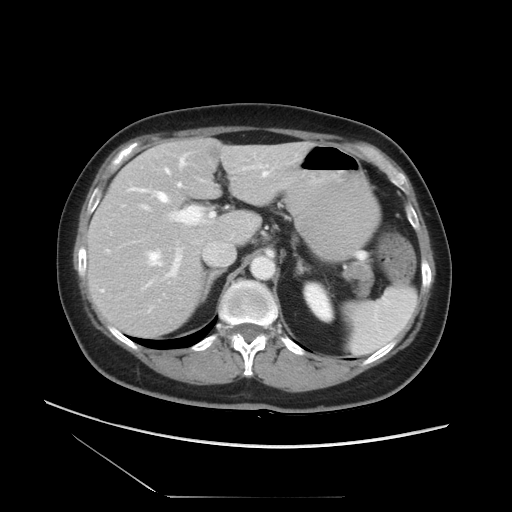

CT image

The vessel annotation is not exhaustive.
<segmentation>
  <hepatic_vessel>region(165, 168, 169, 173); region(242, 164, 272, 176); region(170, 206, 202, 224); region(148, 251, 161, 265); region(180, 154, 187, 166); region(156, 192, 168, 202); region(107, 250, 108, 252); region(178, 183, 180, 186); region(210, 221, 211, 222); region(101, 290, 103, 291); region(142, 205, 148, 209); region(209, 212, 214, 218); region(146, 281, 151, 287); region(129, 187, 147, 192); region(166, 249, 180, 277)</hepatic_vessel>
</segmentation>